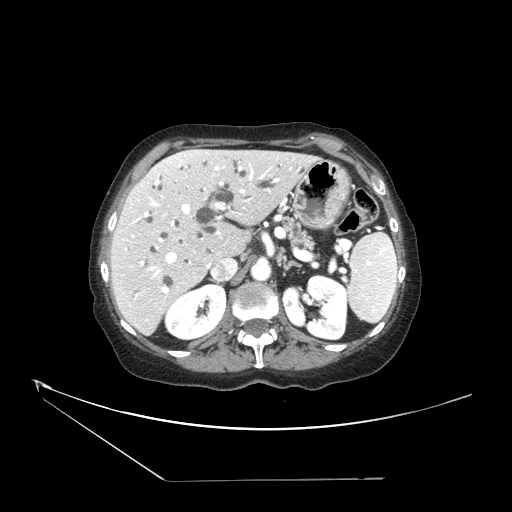 CT image.
The pancreas lies within region(283, 216, 313, 250).